CT slice. Slice 157 of 836. Image size 512x512.

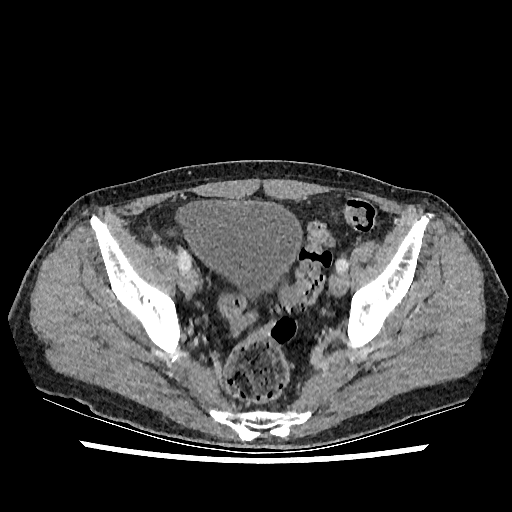
The urinary bladder is bounded by [180, 199, 302, 303].